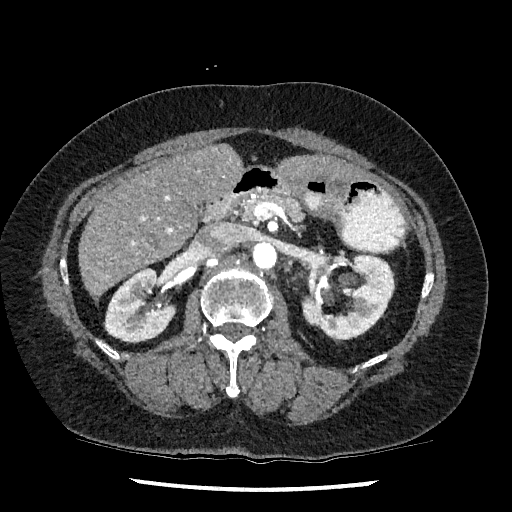

Computed tomography, 512x512

2 kidney regions appear at rect(303, 255, 393, 339); rect(105, 261, 187, 341). 2 liver regions appear at rect(278, 157, 366, 182); rect(78, 145, 242, 296).